Computed tomography, 512x512 px 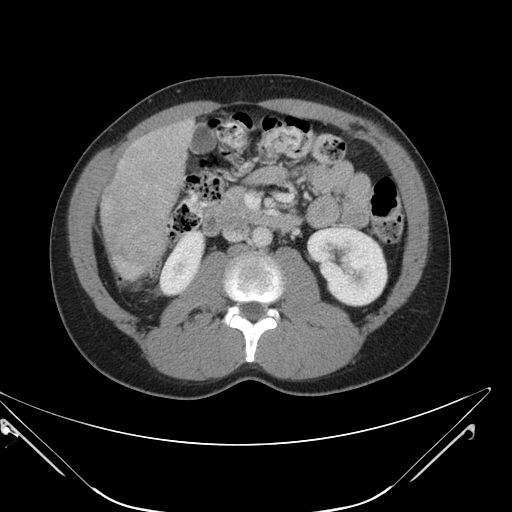 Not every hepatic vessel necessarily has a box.
The liver tumor appears at [x1=103, y1=212, x2=165, y2=267].